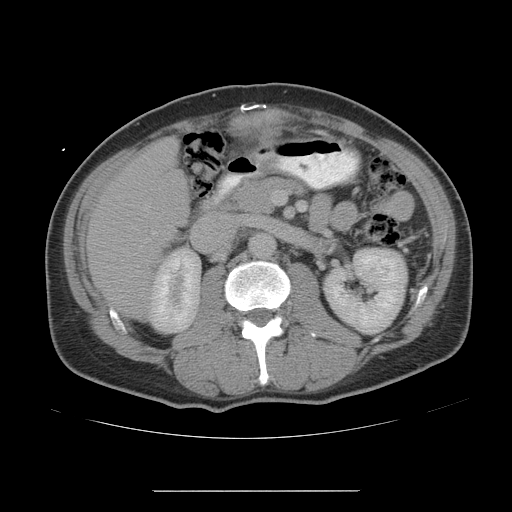

CT
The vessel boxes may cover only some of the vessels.
Hepatic vessel: bounding box [136,265,138,266], [152,231,156,234].